Head
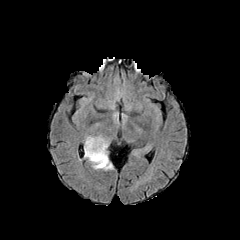
FLAIR MR image.
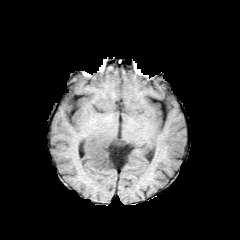
T1-weighted MR.
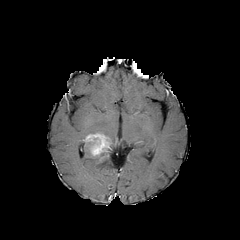
Post-contrast T1-weighted MR image.
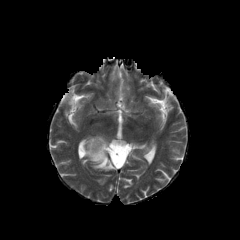
Same slice, T2-weighted magnetic resonance.
{
  "edema": [
    "<bbox>84, 149, 113, 170</bbox>"
  ],
  "enhancing_tumor": [
    "<bbox>82, 134, 110, 162</bbox>"
  ]
}